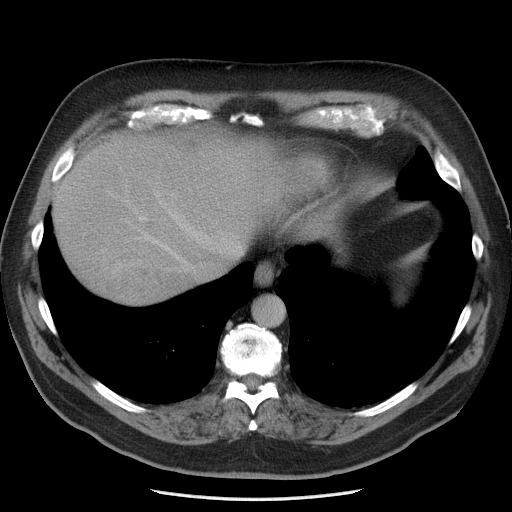
Image size 512x512, Abdomen, CT scan slice
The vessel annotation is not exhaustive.
liver_tumor:
  - <bbox>105, 252, 158, 300</bbox>
hepatic_vessel:
  - <bbox>154, 189, 166, 207</bbox>
  - <bbox>133, 207, 136, 213</bbox>
  - <bbox>167, 209, 241, 256</bbox>
  - <bbox>219, 231, 220, 233</bbox>
  - <bbox>139, 216, 146, 220</bbox>
  - <bbox>122, 218, 128, 222</bbox>
  - <bbox>188, 188, 190, 191</bbox>
  - <bbox>135, 237, 139, 238</bbox>
  - <bbox>144, 233, 166, 247</bbox>
  - <bbox>169, 249, 220, 279</bbox>
  - <bbox>166, 268, 170, 271</bbox>